Computed tomography, 512x512 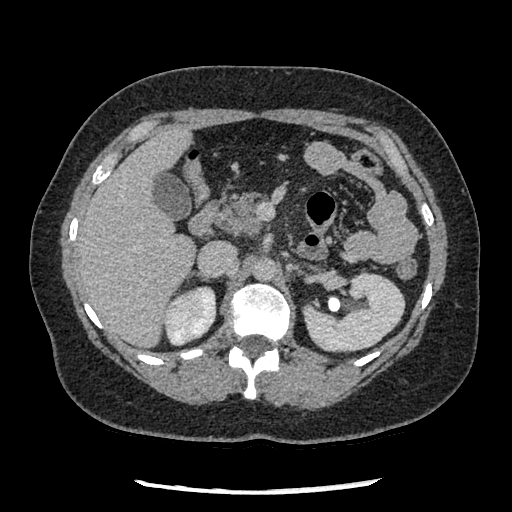
Annotated regions:
* pancreas: <box>217,192,260,235</box>